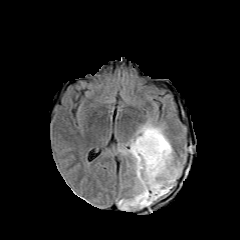
FLAIR magnetic resonance.
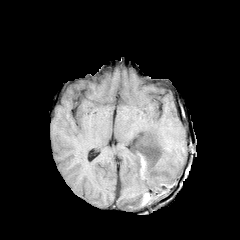
T1-weighted magnetic resonance of the same slice.
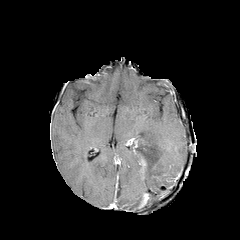
Same slice, post-contrast T1-weighted magnetic resonance.
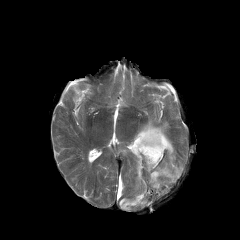
T2-weighted MRI.
<segmentation>
  <edema>left=117, top=120, right=181, bottom=211</edema>
  <non-enhancing_tumor_core>left=128, top=136, right=139, bottom=153</non-enhancing_tumor_core>
</segmentation>